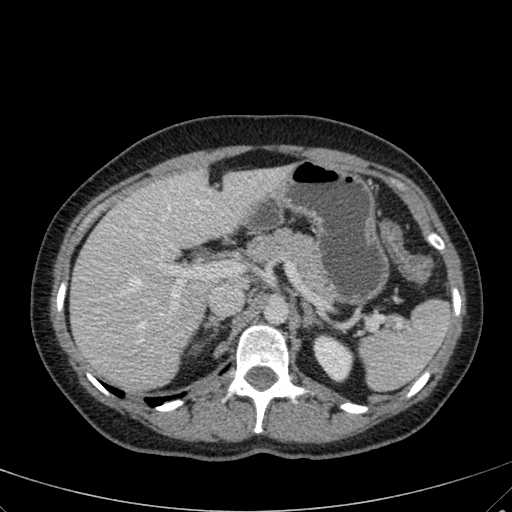
512x512; CT slice
{
  "focal_liver_lesion": [
    "(left=202, top=170, right=208, bottom=177)"
  ],
  "kidney": [
    "(left=315, top=337, right=350, bottom=379)"
  ],
  "liver": [
    "(left=70, top=166, right=291, bottom=387)"
  ]
}